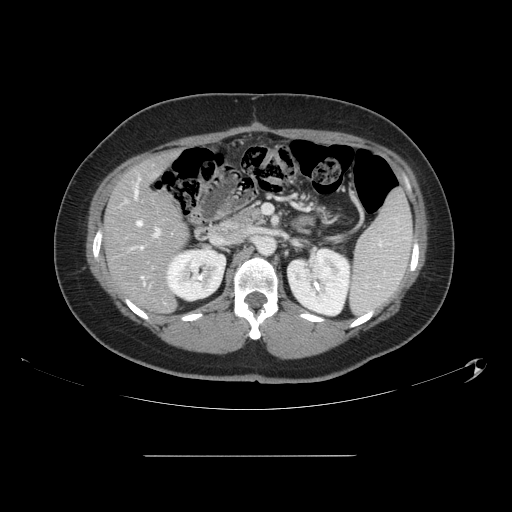
Image size 512x512. Liver. CT image. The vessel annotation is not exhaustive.
{"hepatic_vessel": ["[141, 276, 143, 278]", "[140, 246, 142, 248]", "[138, 178, 139, 180]", "[154, 228, 159, 236]", "[137, 221, 141, 225]", "[135, 185, 137, 196]"]}